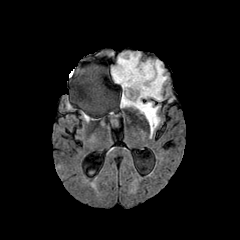
FLAIR MRI.
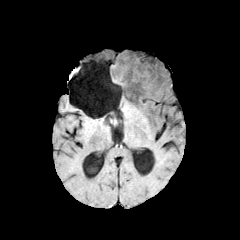
T1-weighted MR of the same slice.
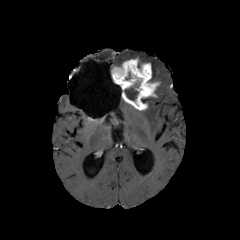
Post-contrast T1-weighted MRI.
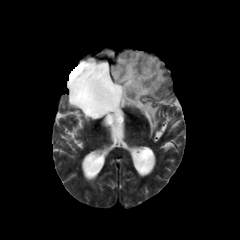
Same slice, T2-weighted magnetic resonance.
Head
2 non-enhancing tumor core regions appear at 139:58:159:82, 124:87:138:100. 3 edema regions are bounded by 140:100:160:135, 110:52:167:101, 120:98:135:109. The enhancing tumor appears at 111:58:159:109.